Slice 65/155; Brain; 240x240; Field of view 240 mm wide, 1.00 mm slice spacing
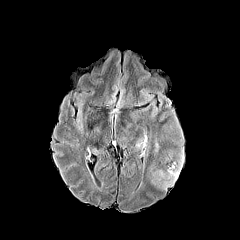
FLAIR magnetic resonance.
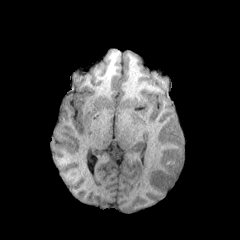
Same slice, T1-weighted magnetic resonance.
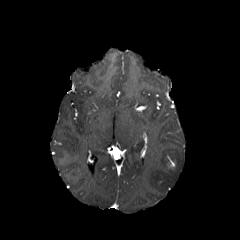
Post-contrast T1-weighted MRI.
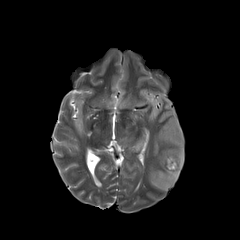
T2-weighted MR.
Segmented structures:
* edema: x1=167 y1=169 x2=178 y2=179
* enhancing tumor: x1=167 y1=159 x2=176 y2=169